CT image. Brain.

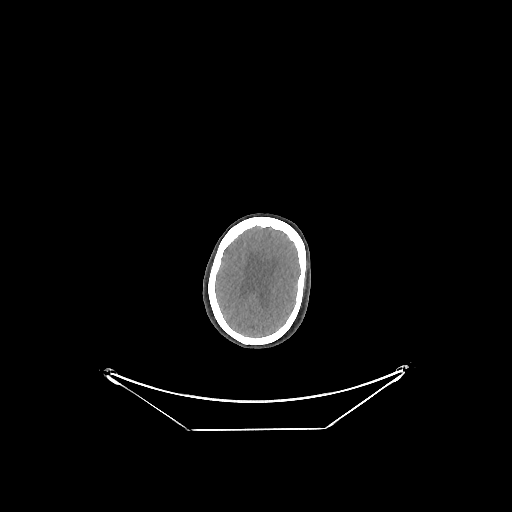
The brain lies within (215,226,300,337).